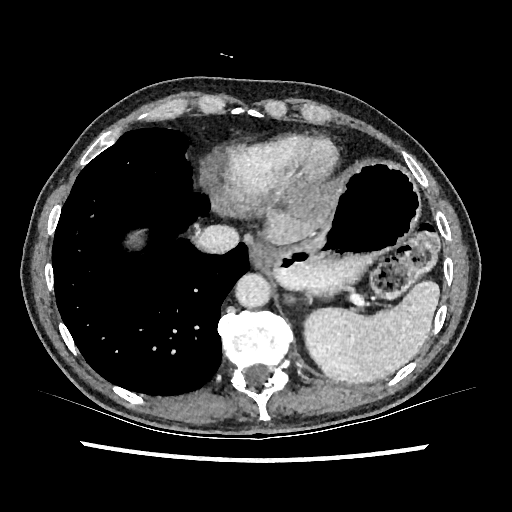
Abdomen; CT slice
* liver: (left=266, top=209, right=328, bottom=244), (left=298, top=177, right=344, bottom=192)
* hepatic lesion: (left=287, top=188, right=339, bottom=222)